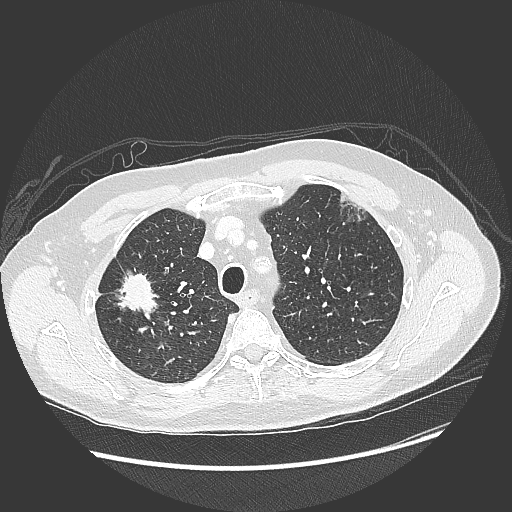
CT image

{"lung_tumor": ["bbox=[108, 268, 158, 314]"]}